Medial temporal lobe; Slice 7/46; MR image; Image size 37x45 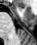
{
  "anterior_hippocampus": [
    "left=20, top=8, right=21, bottom=10"
  ]
}